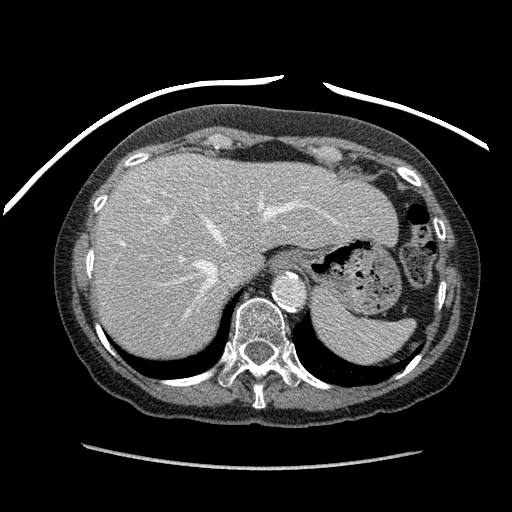
512x512 px. CT scan slice.

The liver is at (x1=93, y1=153, x2=396, y2=357).